CT image | Slice 477 of 816 | 512x512 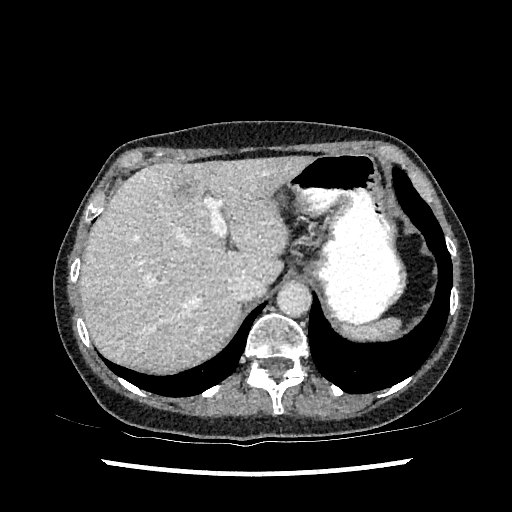
Liver at x1=80, y1=157, x2=312, y2=370.
Hepatic lesion at x1=158, y1=325, x2=168, y2=334; x1=84, y1=298, x2=104, y2=316; x1=172, y1=177, x2=196, y2=203.